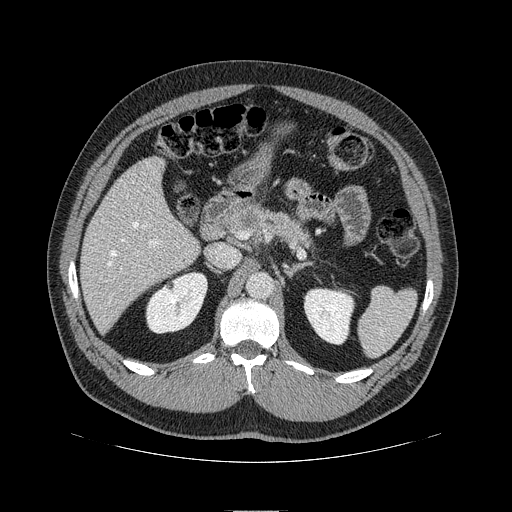 CT scan slice. Abdomen.

The pancreatic tumor is located at [237,209,260,228]. The pancreas lies within [227,202,311,246].